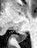

Magnetic resonance, Hippocampus
Annotated regions:
• posterior hippocampus: (15, 31, 27, 42)